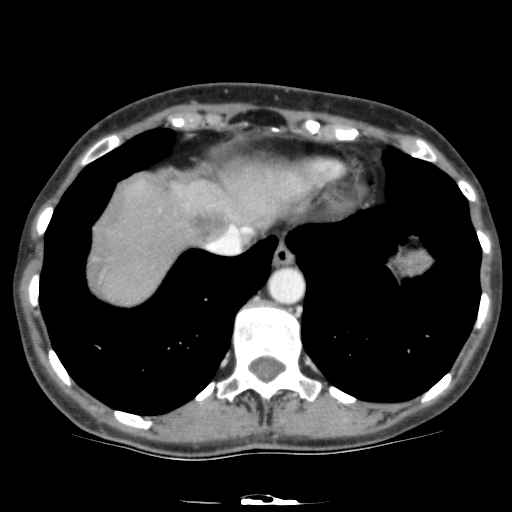

CT | Image size 512x512
liver:
  - region(90, 161, 312, 304)
focal_liver_lesion:
  - region(185, 208, 231, 244)